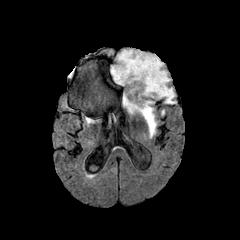
FLAIR MRI.
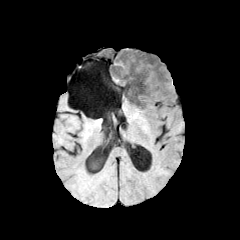
Same slice, T1-weighted MRI.
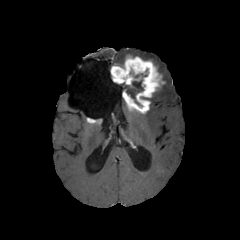
Same slice, post-contrast T1-weighted magnetic resonance.
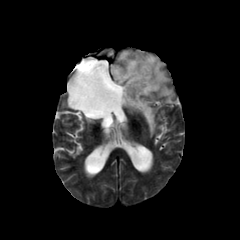
T2-weighted MRI of the same slice.
Head
The enhancing tumor appears at <bbox>110, 54, 163, 113</bbox>. The non-enhancing tumor core is bounded by <bbox>121, 80, 143, 99</bbox>. 2 edema regions are located at <bbox>114, 49, 176, 104</bbox>, <bbox>139, 100, 157, 136</bbox>.